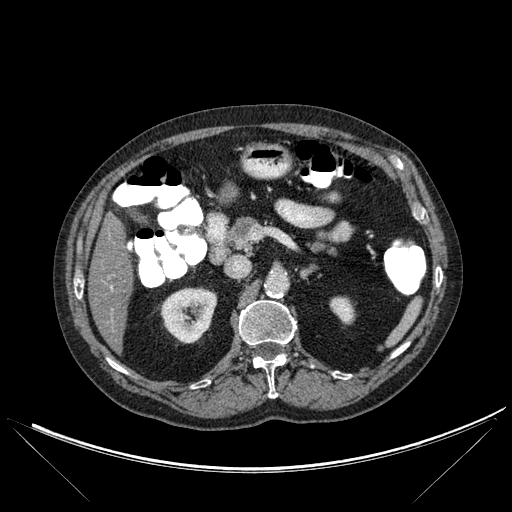
CT scan slice
{
  "kidney": [
    "x1=161 y1=288 x2=216 y2=342",
    "x1=330 y1=297 x2=353 y2=323"
  ],
  "liver": [
    "x1=89 y1=212 x2=133 y2=354"
  ],
  "bone": [
    "x1=75 y1=280 x2=82 y2=298",
    "x1=253 y1=354 x2=286 y2=397",
    "x1=332 y1=371 x2=350 y2=379",
    "x1=107 y1=358 x2=127 y2=373",
    "x1=239 y1=301 x2=296 y2=344",
    "x1=391 y1=342 x2=409 y2=357",
    "x1=191 y1=379 x2=210 y2=388",
    "x1=435 y1=267 x2=442 y2=286"
  ]
}